FLAIR magnetic resonance.
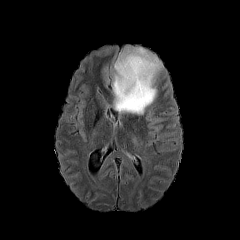
T1-weighted MR image.
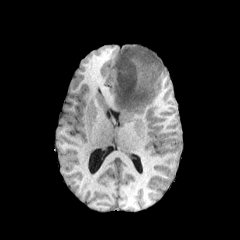
Post-contrast T1-weighted MR.
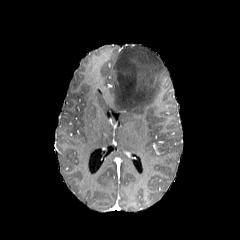
T2-weighted MR.
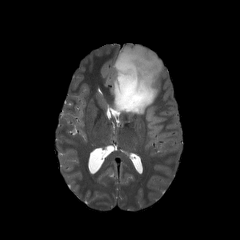
Brain
Findings:
* edema: l=111, t=48, r=163, b=115